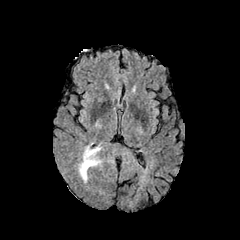
FLAIR magnetic resonance.
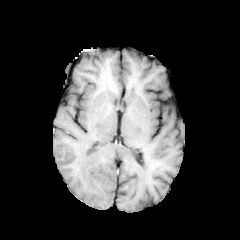
Same slice, T1-weighted MR.
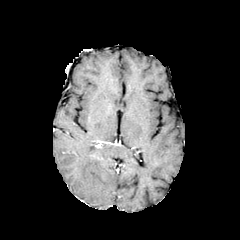
Post-contrast T1-weighted MR.
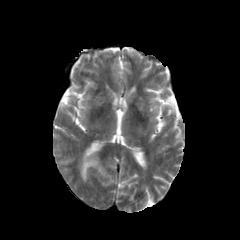
T2-weighted MRI of the same slice.
Brain. 240x240 px.
The edema appears at {"x1": 80, "y1": 148, "x2": 100, "y2": 180}.